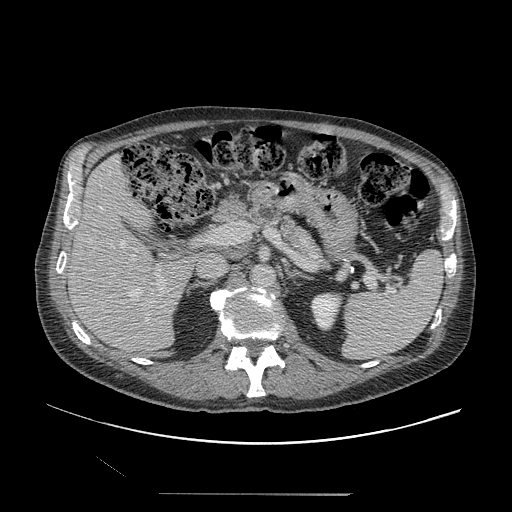 CT.
Annotated regions:
- pancreas: <box>245,200,331,270</box>